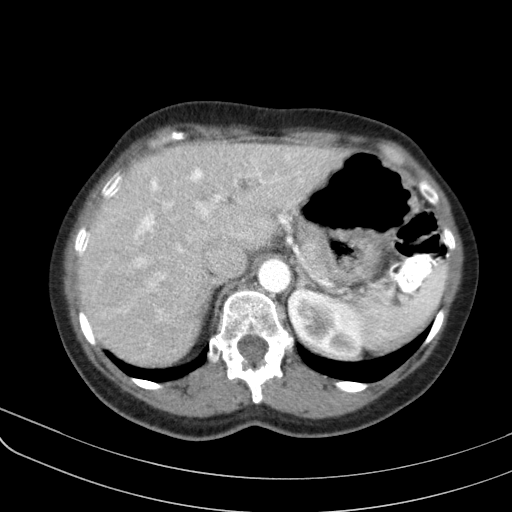

CT
pancreas: [298, 221, 341, 282]